512x512 | CT | Slice index 495 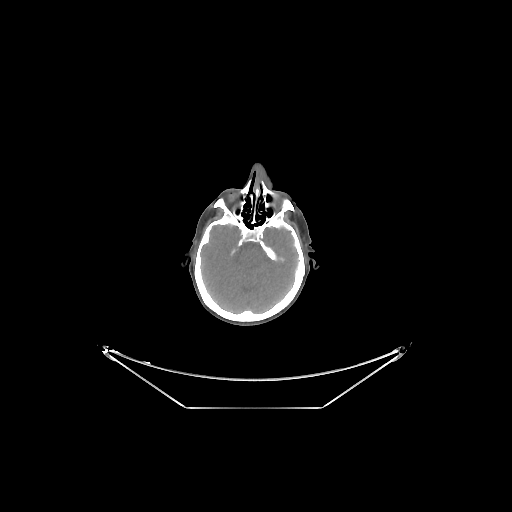

{
  "bone": [
    "rect(241, 181, 250, 193)",
    "rect(262, 183, 272, 194)",
    "rect(194, 198, 304, 321)"
  ],
  "brain": [
    "rect(200, 224, 298, 313)"
  ]
}